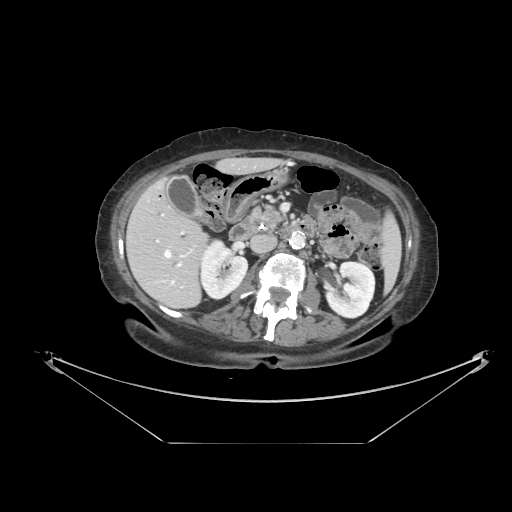

CT image.
pancreatic_tumor:
  - box(265, 208, 280, 226)
pancreas:
  - box(252, 205, 276, 223)